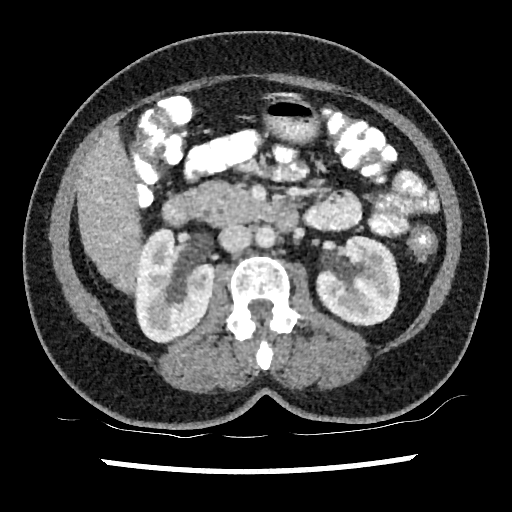 Abdomen, CT image, 512x512
Liver: bbox(78, 129, 141, 289).
Kidney: bbox(317, 237, 398, 324); bbox(136, 230, 213, 341).